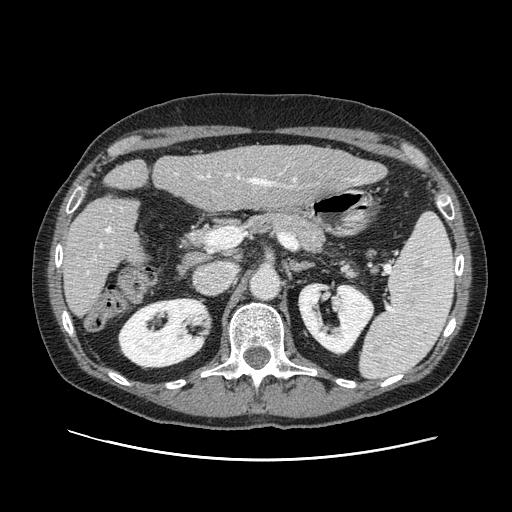

CT
2 pancreas regions are bounded by 339:262:356:277, 251:210:325:251.